Slice 109/155. Field of view 240 mm wide, 1.00 mm slice spacing.
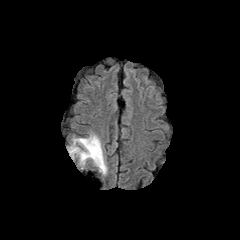
FLAIR MR image.
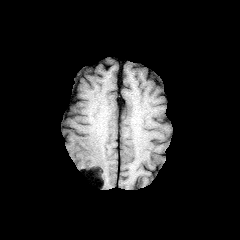
T1-weighted magnetic resonance of the same slice.
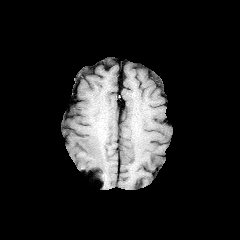
Post-contrast T1-weighted MR image of the same slice.
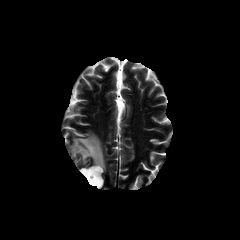
T2-weighted MR.
Edema = 67,131,108,175.